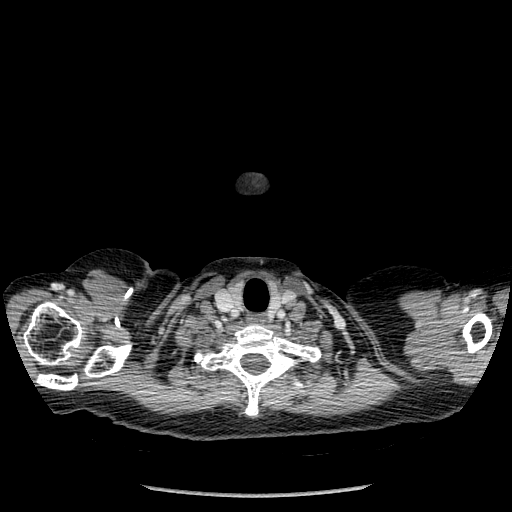
CT image | 512x512 px

Bone — left=36, top=373, right=77, bottom=390; left=84, top=343, right=131, bottom=377; left=23, top=301, right=84, bottom=365; left=319, top=378, right=329, bottom=388; left=194, top=323, right=321, bottom=415; left=462, top=312, right=491, bottom=353.